240x240 px; Slice 55 of 155
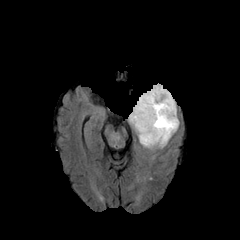
FLAIR MR.
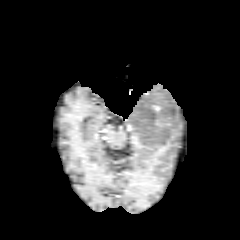
T1-weighted MRI of the same slice.
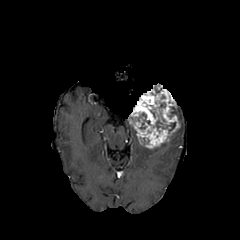
Post-contrast T1-weighted MRI.
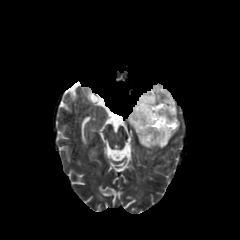
T2-weighted MR.
Non-enhancing tumor core — box(140, 113, 146, 129); box(151, 107, 169, 131).
Edema — box(138, 121, 180, 152).
Enhancing tumor — box(130, 85, 178, 149).